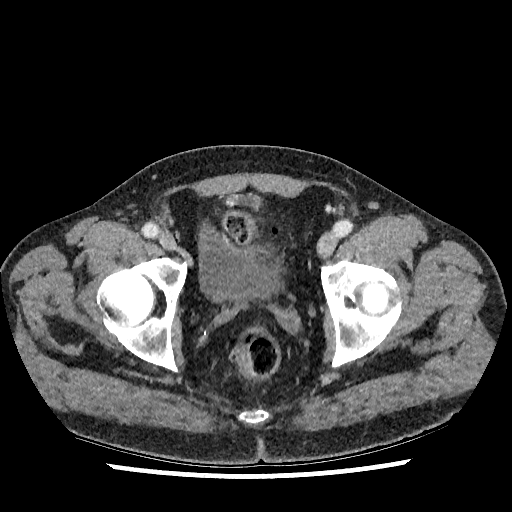 Computed tomography; Lower abdomen

Urinary bladder: bounding box x1=198 y1=227 x2=284 y2=308, x1=222 y1=199 x2=259 y2=205.